CT slice, Field of view 404x404 mm, Liver

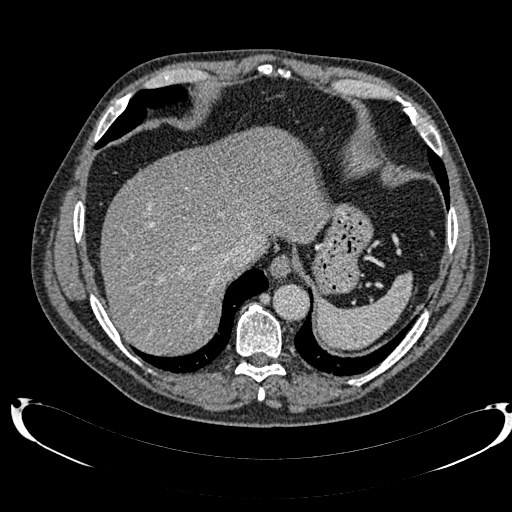 {
  "liver": [
    "l=101, t=127, r=327, b=355"
  ],
  "hepatic_lesion": [
    "l=147, t=136, r=253, b=224"
  ]
}